Slice 226/245 | CT | Image width 386 mm

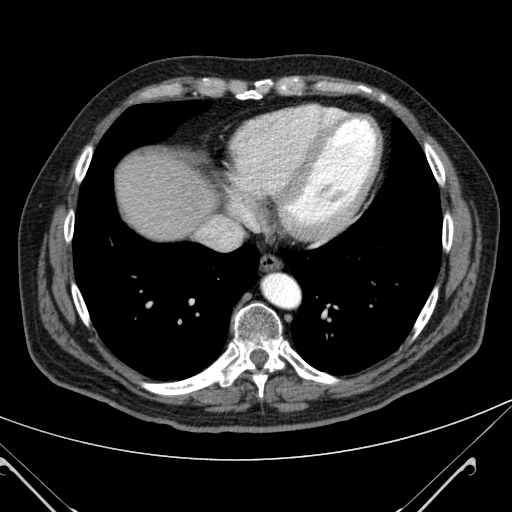 Segmented structures:
- liver: {"x1": 115, "y1": 151, "x2": 217, "y2": 239}